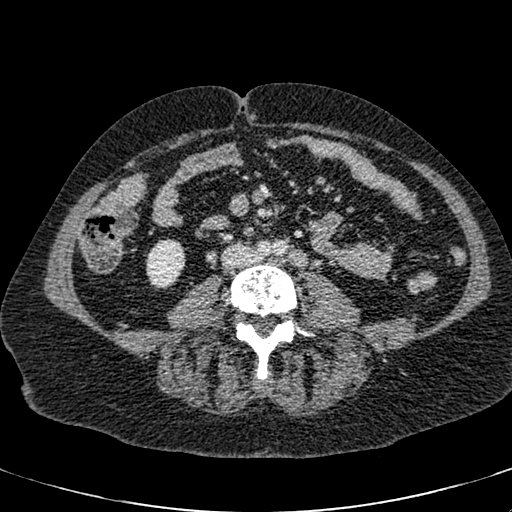 512x512 px; Abdomen; Computed tomography
Kidney = x1=147, y1=240, x2=184, y2=287.